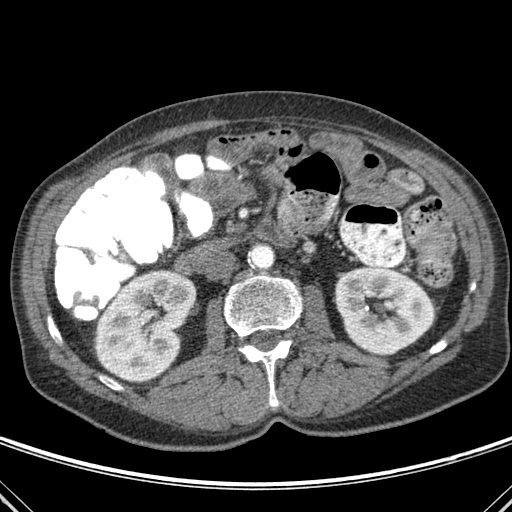

Image size 512x512; CT scan slice
Segmented structures:
* kidney: rect(96, 274, 195, 380); rect(336, 264, 433, 353)
* bone: rect(238, 340, 291, 406); rect(99, 375, 122, 390); rect(430, 340, 446, 353); rect(48, 316, 61, 340); rect(224, 273, 302, 337)